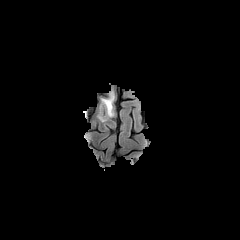
FLAIR magnetic resonance.
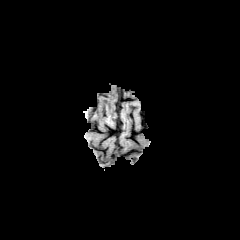
T1-weighted magnetic resonance.
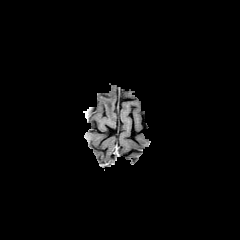
Post-contrast T1-weighted MRI.
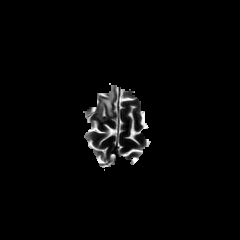
Same slice, T2-weighted MRI.
Head
non-enhancing tumor core: 98,108,105,119 | edema: 98,92,115,125